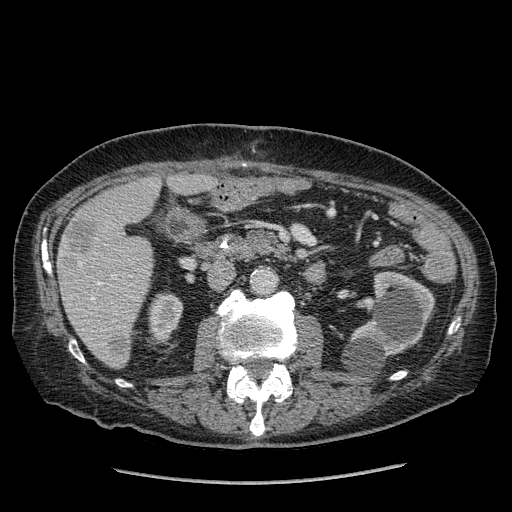
CT image, Image size 512x512

<segmentation>
  <liver>bbox(168, 174, 217, 194); bbox(58, 177, 160, 368)</liver>
  <kidney>bbox(150, 295, 182, 339); bbox(351, 272, 434, 355)</kidney>
  <hepatic_lesion>bbox(108, 336, 126, 354); bbox(67, 220, 93, 253); bbox(65, 257, 75, 263)</hepatic_lesion>
</segmentation>